Slice 484 of 871, CT scan slice
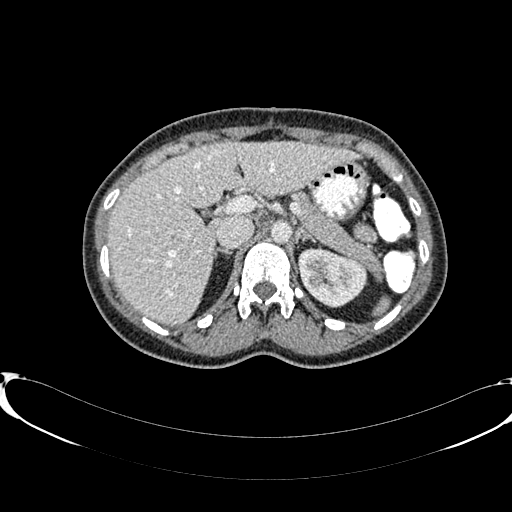 Annotated regions:
• kidney: 300, 250, 364, 308
• liver: 107, 142, 360, 323